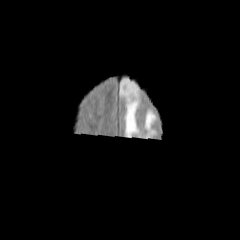
FLAIR MR.
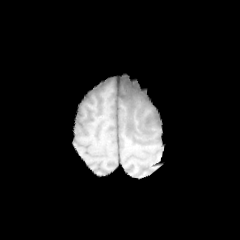
T1-weighted MRI.
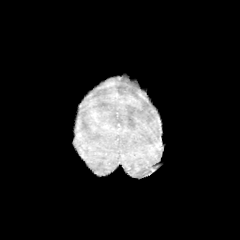
Post-contrast T1-weighted MR.
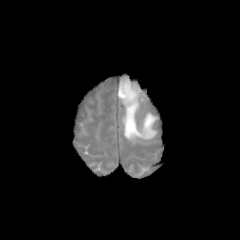
Same slice, T2-weighted magnetic resonance.
Head.
Edema — (left=118, top=75, right=158, bottom=141).